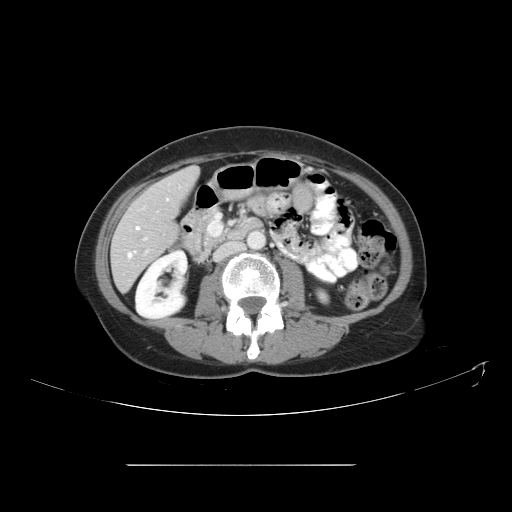

Liver; CT image

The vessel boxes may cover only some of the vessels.
6 hepatic vessel regions are bounded by bbox(166, 198, 168, 200); bbox(178, 186, 180, 188); bbox(145, 250, 148, 253); bbox(128, 251, 135, 257); bbox(144, 237, 147, 239); bbox(136, 226, 139, 229).